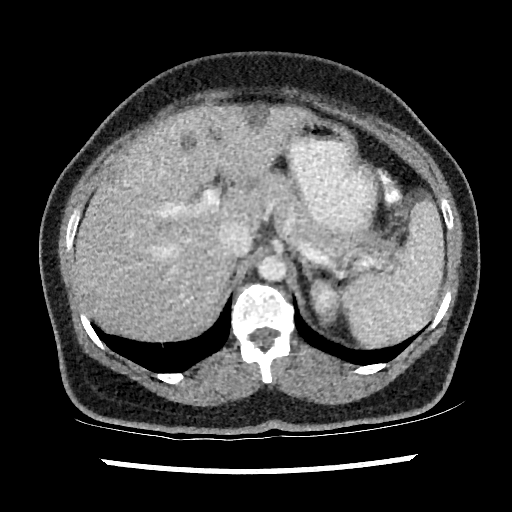
Computed tomography.

Liver = [x1=73, y1=105, x2=305, y2=338].
Kidney = [x1=318, y1=287, x2=333, y2=307].
Liver lesion = [x1=243, y1=178, x2=257, y2=188], [x1=80, y1=292, x2=96, y2=311], [x1=108, y1=171, x2=116, y2=183], [x1=181, y1=131, x2=196, y2=149], [x1=243, y1=107, x2=268, y2=128].